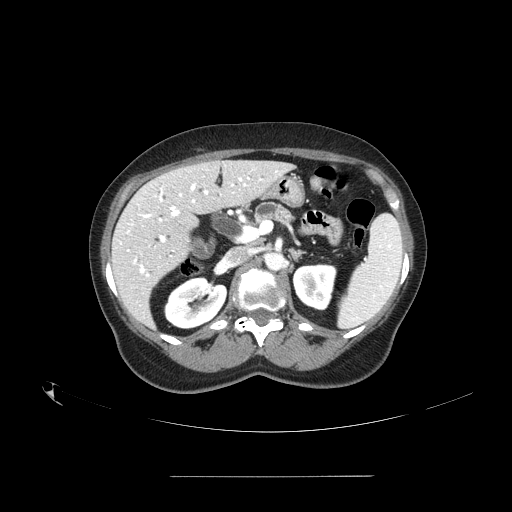
CT scan slice. pancreas: 254 202 294 225